FLAIR MR.
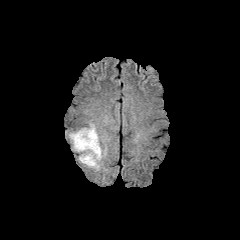
T1-weighted MRI.
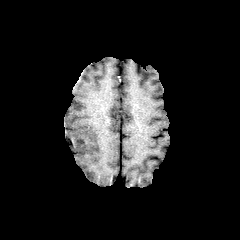
Post-contrast T1-weighted MR.
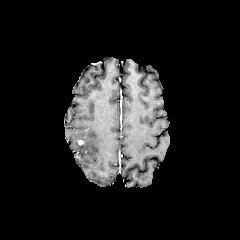
T2-weighted MR.
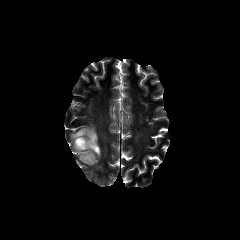
Head
<segmentation>
  <edema>left=69, top=123, right=105, bottom=169</edema>
</segmentation>